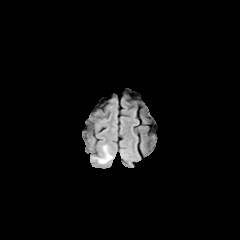
FLAIR magnetic resonance.
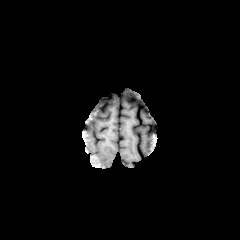
T1-weighted magnetic resonance of the same slice.
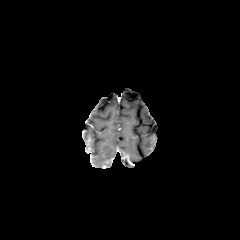
Post-contrast T1-weighted MRI of the same slice.
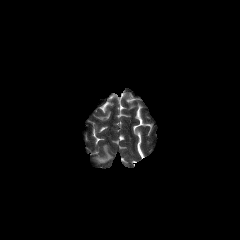
T2-weighted MR image.
Edema at {"x1": 94, "y1": 145, "x2": 111, "y2": 163}.